240x240 px.
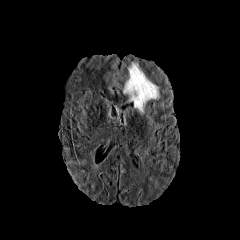
FLAIR magnetic resonance.
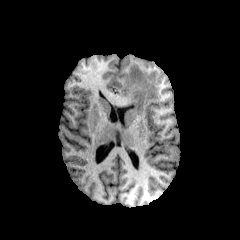
Same slice, T1-weighted MRI.
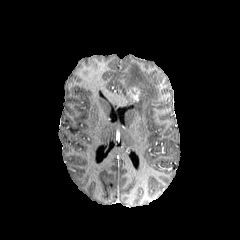
Post-contrast T1-weighted MRI of the same slice.
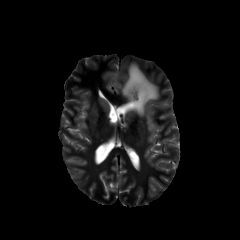
T2-weighted magnetic resonance.
<segmentation>
  <enhancing_tumor>[127, 87, 140, 102]</enhancing_tumor>
  <edema>[123, 63, 158, 115]</edema>
</segmentation>